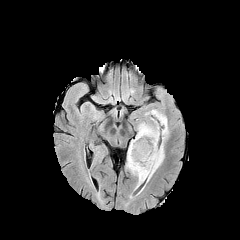
FLAIR MRI.
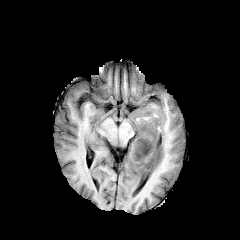
T1-weighted MR image.
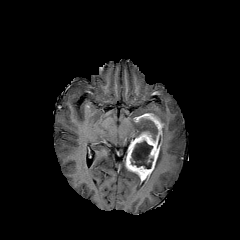
Post-contrast T1-weighted MR image.
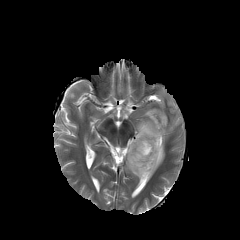
T2-weighted magnetic resonance of the same slice.
Head
2 non-enhancing tumor core regions are located at left=130, top=140, right=153, bottom=168; left=146, top=121, right=158, bottom=141. The enhancing tumor is bounded by left=126, top=113, right=163, bottom=182. 2 edema regions are located at left=135, top=120, right=153, bottom=138; left=146, top=109, right=168, bottom=183.